CT slice.
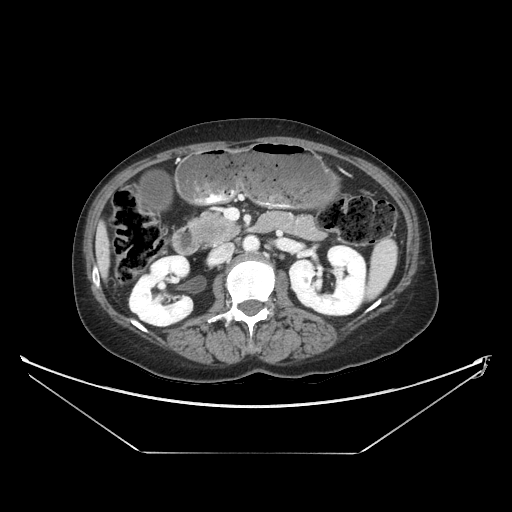
The pancreatic tumor lies within region(198, 221, 227, 240). The pancreas appears at region(193, 213, 239, 242).